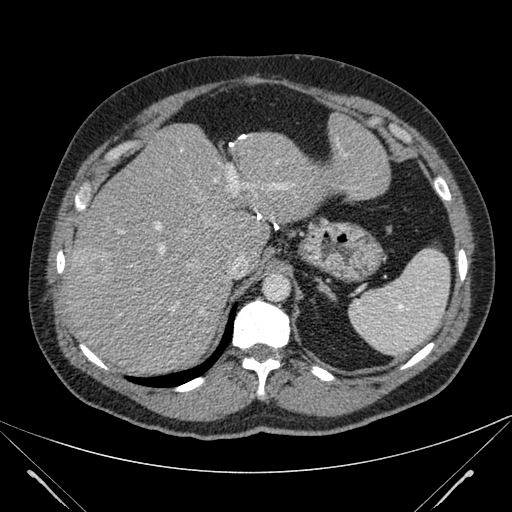
Computed tomography
Segmented structures:
- hepatic lesion: <bbox>89, 257, 103, 273</bbox>
- liver: <bbox>60, 113, 389, 375</bbox>